Slice 41 of 155. Field of view 240x240 mm. Brain.
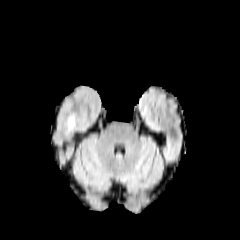
FLAIR MR.
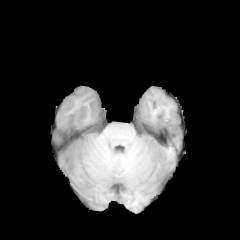
Same slice, T1-weighted magnetic resonance.
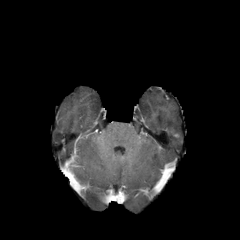
Post-contrast T1-weighted MR image.
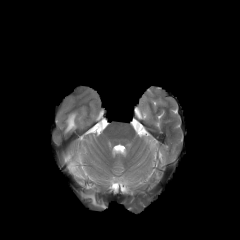
T2-weighted magnetic resonance.
The edema appears at x1=67 y1=114 x2=76 y2=131.